Slice 41 of 56, CT scan slice, Field of view 379x379 mm 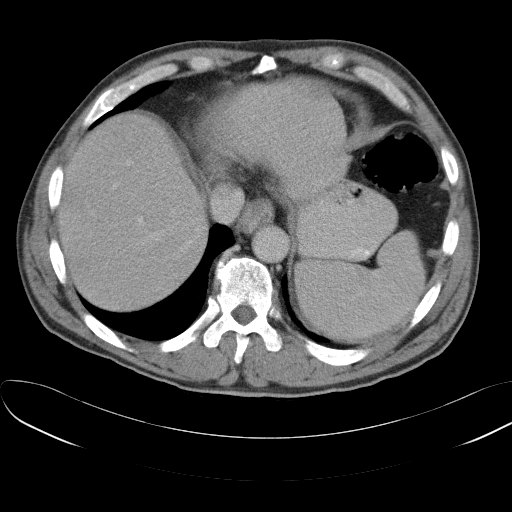
Spleen: bounding box {"x1": 297, "y1": 231, "x2": 425, "y2": 342}.